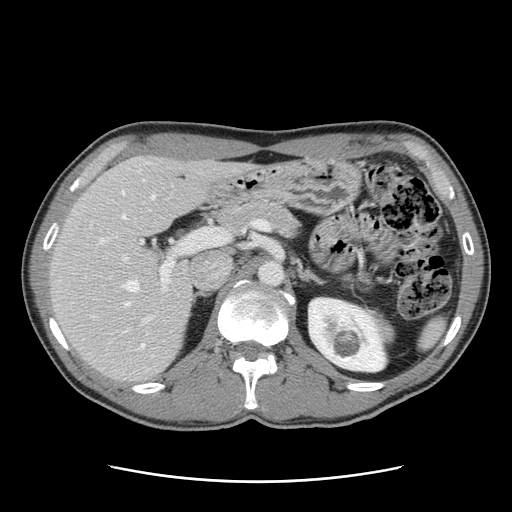 Liver. Computed tomography. 512x512 px.
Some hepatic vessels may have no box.
- hepatic vessel: left=160, top=262, right=172, bottom=289; left=151, top=194, right=154, bottom=198; left=122, top=215, right=125, bottom=218; left=92, top=316, right=95, bottom=316; left=99, top=239, right=104, bottom=243; left=142, top=180, right=144, bottom=181; left=139, top=344, right=144, bottom=348; left=125, top=280, right=138, bottom=291; left=140, top=239, right=142, bottom=242; left=144, top=317, right=150, bottom=320; left=124, top=330, right=127, bottom=331; left=123, top=256, right=126, bottom=260; left=122, top=191, right=124, bottom=194; left=125, top=302, right=129, bottom=305